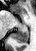 36x51; Hippocampus; Magnetic resonance

posterior_hippocampus:
  - <bbox>12, 29, 28, 43</bbox>